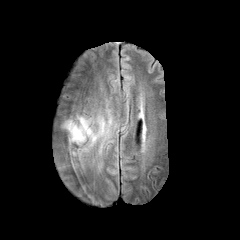
FLAIR MR image.
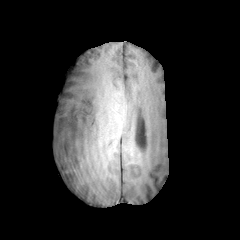
T1-weighted MR image.
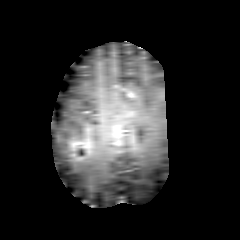
Post-contrast T1-weighted magnetic resonance.
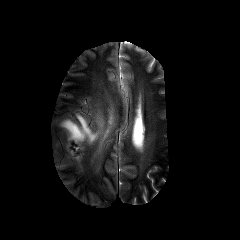
T2-weighted MR of the same slice.
Head.
Edema at x1=63 y1=114 x2=96 y2=144.
Non-enhancing tumor core at x1=72 y1=144 x2=91 y2=161.